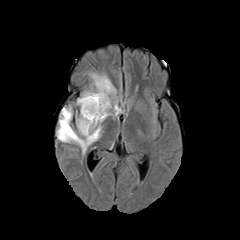
FLAIR magnetic resonance.
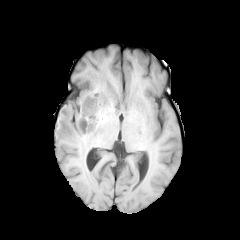
T1-weighted MR of the same slice.
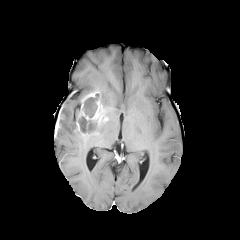
Post-contrast T1-weighted MR image of the same slice.
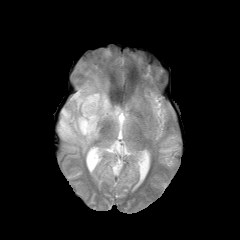
T2-weighted MR.
The edema lies within bbox(57, 71, 127, 155). 2 non-enhancing tumor core regions appear at bbox(76, 103, 107, 138); bbox(83, 94, 109, 118). The enhancing tumor appears at bbox(81, 90, 106, 121).